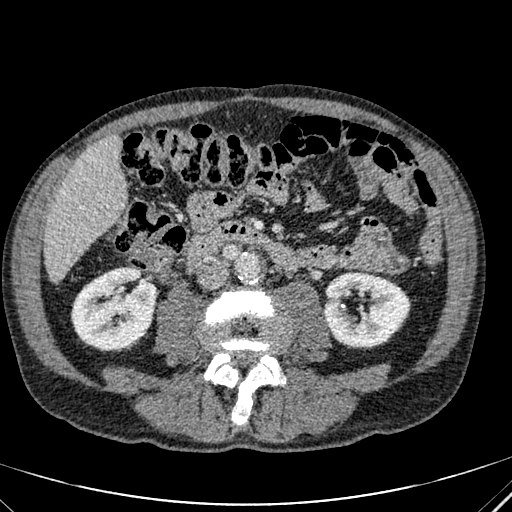

Image size 512x512, CT image, Abdomen

<segmentation>
  <liver>bbox=[45, 138, 125, 280]</liver>
  <kidney>bbox=[72, 268, 155, 349]; bbox=[325, 273, 408, 345]</kidney>
</segmentation>